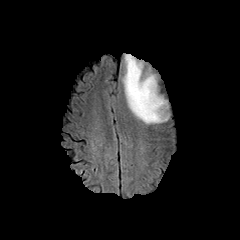
FLAIR MR image.
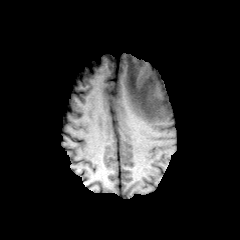
T1-weighted MRI of the same slice.
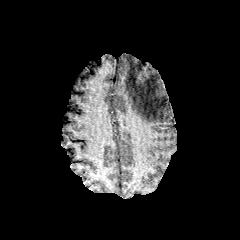
Same slice, post-contrast T1-weighted MR.
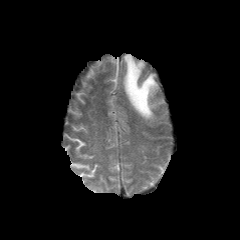
T2-weighted magnetic resonance.
Head.
<segmentation>
  <edema>x1=122, y1=54, x2=167, y2=124</edema>
</segmentation>